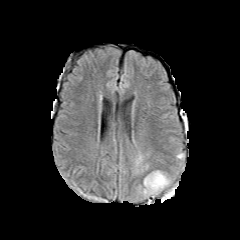
FLAIR MRI.
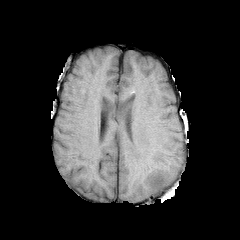
T1-weighted MRI of the same slice.
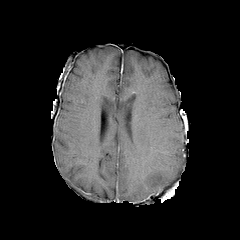
Post-contrast T1-weighted magnetic resonance.
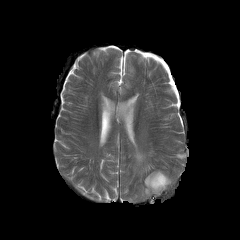
T2-weighted MR of the same slice.
Head
edema: (left=142, top=170, right=170, bottom=197)